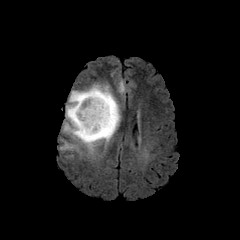
FLAIR magnetic resonance.
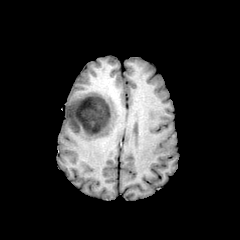
Same slice, T1-weighted magnetic resonance.
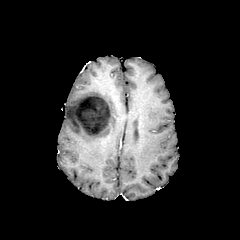
Same slice, post-contrast T1-weighted MRI.
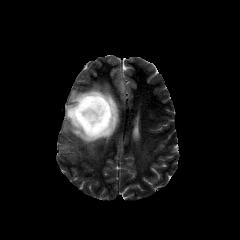
T2-weighted MR image of the same slice.
Image size 240x240.
edema:
  - region(63, 84, 119, 149)
  - region(107, 117, 118, 141)
non-enhancing_tumor_core:
  - region(68, 94, 119, 141)